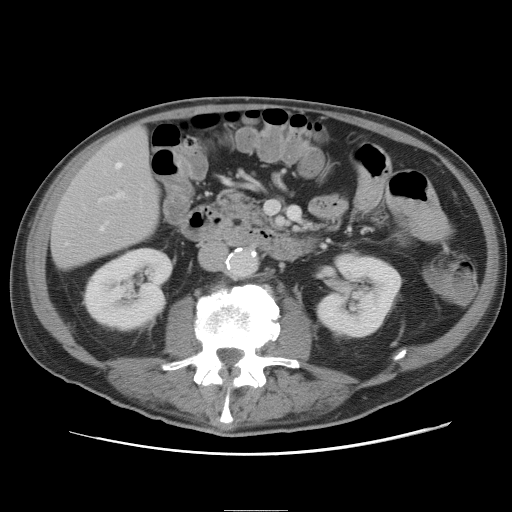
CT, 512x512 px

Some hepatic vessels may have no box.
hepatic_vessel:
  - <bbox>67, 242, 68, 244</bbox>
  - <bbox>107, 197, 111, 198</bbox>
  - <bbox>101, 226, 104, 230</bbox>
  - <bbox>106, 222, 108, 223</bbox>
  - <bbox>100, 199, 103, 201</bbox>
  - <bbox>117, 163, 121, 168</bbox>
  - <bbox>116, 192, 124, 198</bbox>